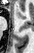
Magnetic resonance, Hippocampus, Image size 34x53
Anterior hippocampus at (16,11,25,18).